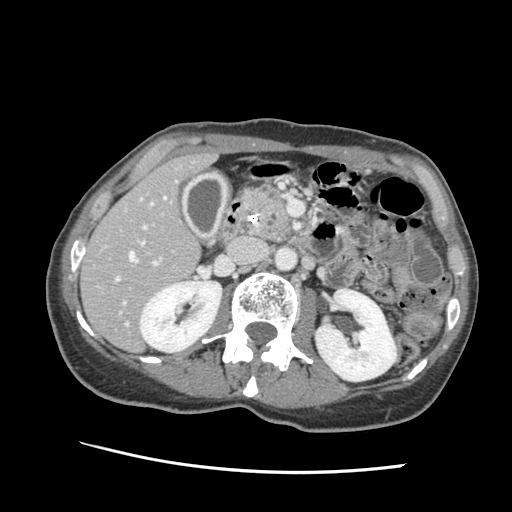

Computed tomography; 512x512

Pancreas at (x1=243, y1=186, x2=291, y2=240).